Computed tomography

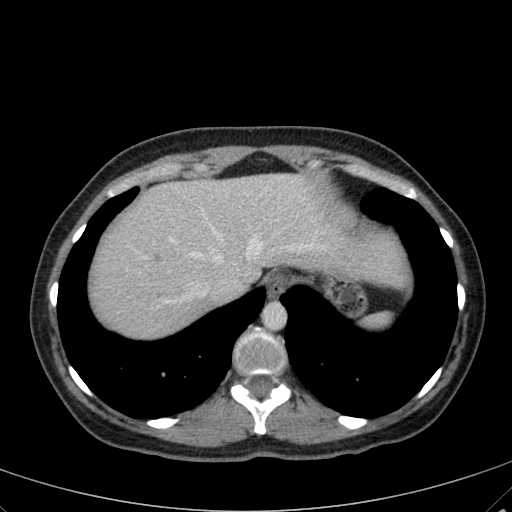 {"hepatic_lesion": ["l=154, t=254, r=161, b=262"], "liver": ["l=89, t=172, r=410, b=338"]}